CT image

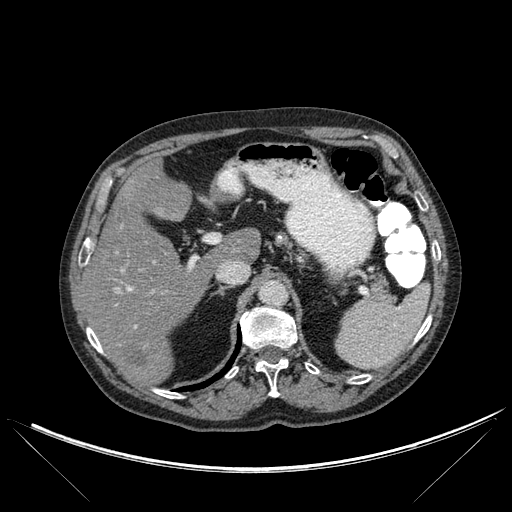
The lung is bounded by <box>179,331,240,391</box>. 2 liver regions appear at <box>211,228,260,263</box>, <box>85,164,217,384</box>. The liver lesion appears at <box>123,341,145,365</box>. 10 bone regions are bounded by <box>87,328,102,352</box>, <box>255,359,288,396</box>, <box>240,307,296,348</box>, <box>416,196,427,210</box>, <box>349,374,371,384</box>, <box>414,316,431,341</box>, <box>154,389,182,398</box>, <box>432,241,440,259</box>, <box>225,367,238,378</box>, <box>305,363,318,373</box>.